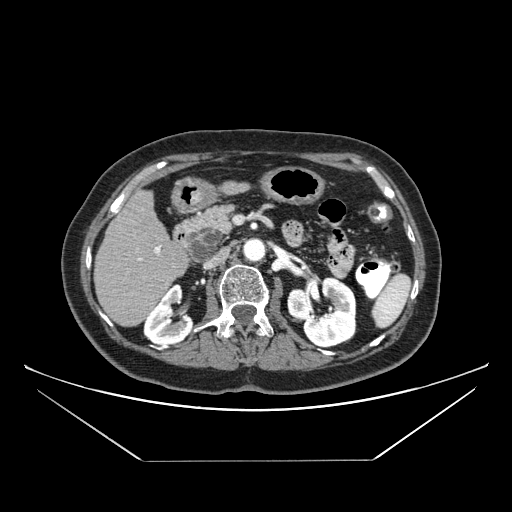

Abdomen | CT
Pancreatic tumor = 187,228,220,262.
Pancreas = 179,205,236,264.